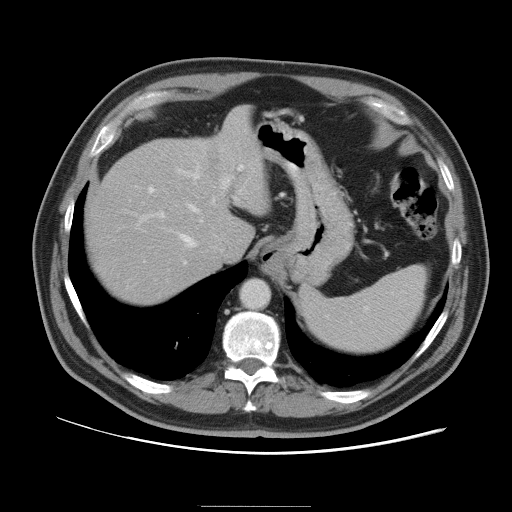

512x512 px; CT; Abdomen
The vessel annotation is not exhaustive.
{
  "hepatic_vessel": [
    "238,165,242,169",
    "212,199,214,204",
    "148,186,153,192",
    "143,260,145,261",
    "214,246,216,248",
    "239,186,244,193",
    "180,234,196,246",
    "137,212,163,227",
    "189,205,198,211",
    "221,176,233,188",
    "200,220,202,221",
    "232,167,233,168",
    "221,193,223,194",
    "176,163,199,183",
    "184,261,186,263"
  ],
  "liver_tumor": [
    "209,150,218,170"
  ]
}